CT. Abdomen. Slice index 127.

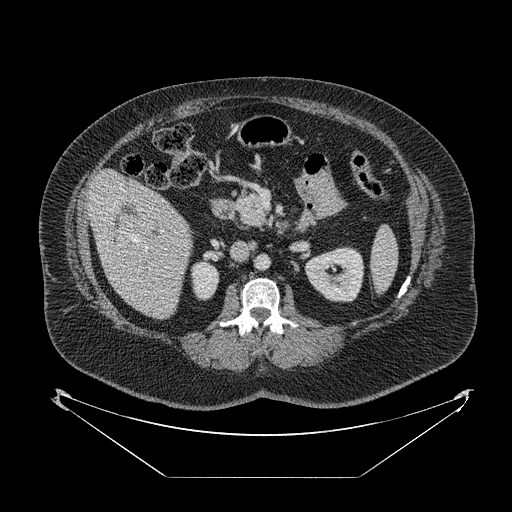

The pancreas lies within {"x1": 234, "y1": 192, "x2": 268, "y2": 228}.